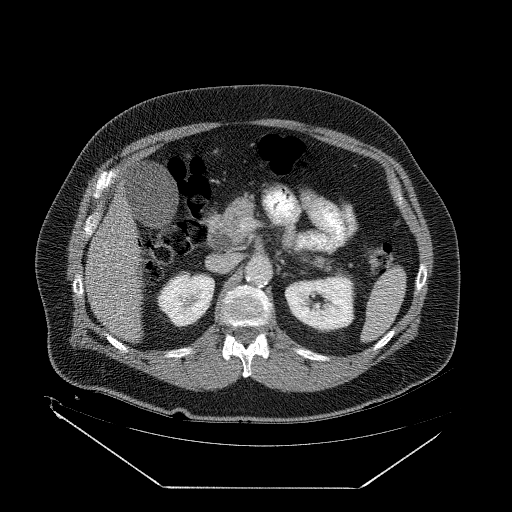 CT scan slice
pancreas:
  - [220,195,257,243]